FLAIR MR image.
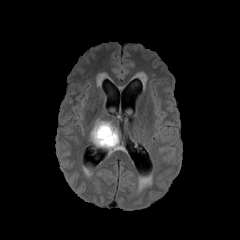
T1-weighted MRI.
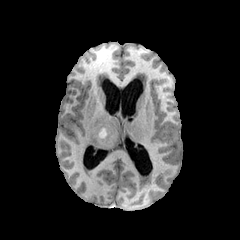
Post-contrast T1-weighted magnetic resonance.
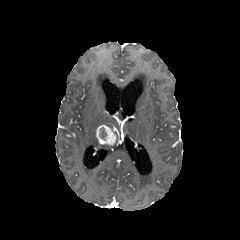
T2-weighted magnetic resonance.
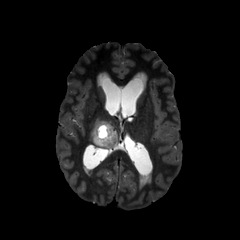
Brain
Enhancing tumor at [94, 123, 115, 147].
Non-enhancing tumor core at [98, 126, 107, 141].
Edema at [89, 119, 112, 146].